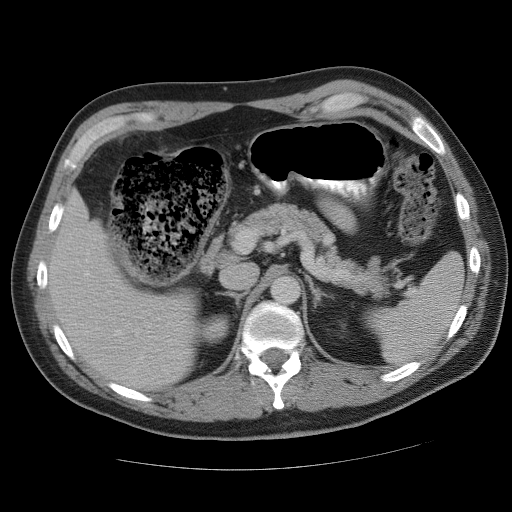

CT slice
Segmented structures:
* spleen: [364, 254, 462, 365]